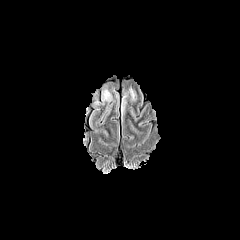
FLAIR MR.
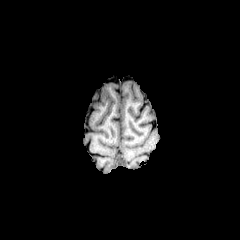
T1-weighted magnetic resonance.
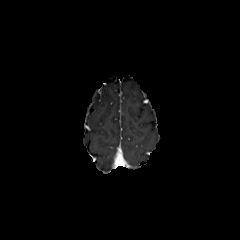
Post-contrast T1-weighted MRI.
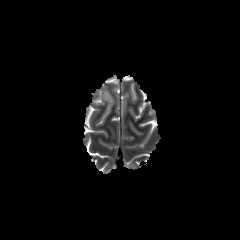
T2-weighted MR.
2 edema regions appear at x1=101 y1=90 x2=112 y2=105, x1=121 y1=99 x2=127 y2=114.